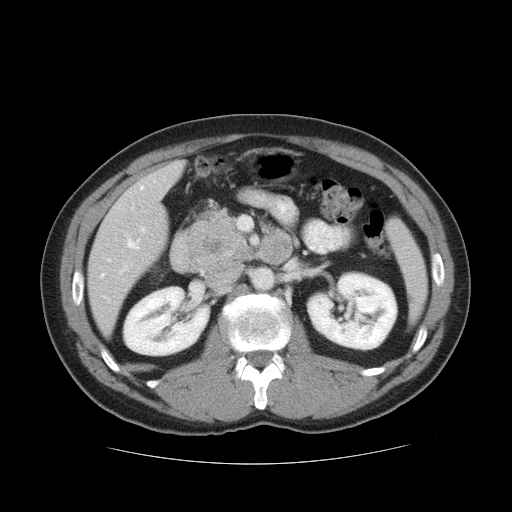

CT
Pancreas: bounding box rect(246, 241, 252, 259); rect(187, 214, 211, 258).
Pancreatic tumor: bounding box rect(189, 210, 248, 274).